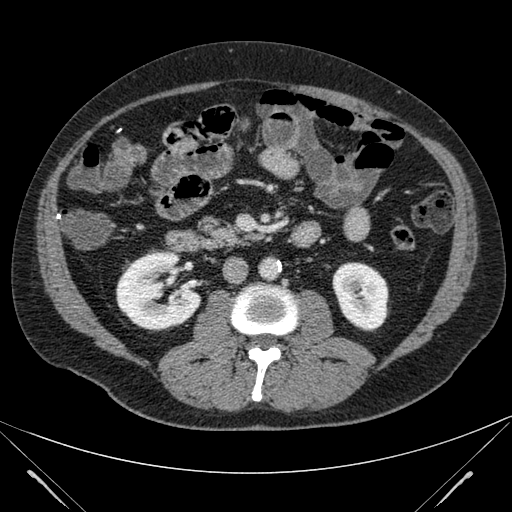
512x512; CT slice
kidney:
  - region(117, 252, 199, 328)
  - region(333, 263, 387, 329)